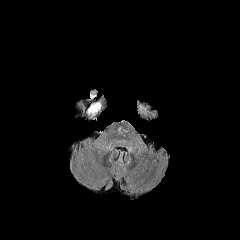
FLAIR magnetic resonance.
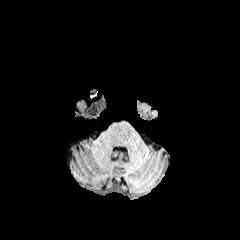
T1-weighted magnetic resonance of the same slice.
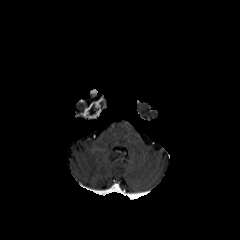
Post-contrast T1-weighted magnetic resonance.
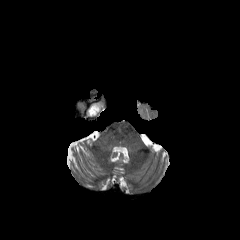
T2-weighted MR image.
2 non-enhancing tumor core regions are bounded by bbox(87, 103, 97, 114); bbox(75, 94, 98, 116). The enhancing tumor lies within bbox(80, 94, 106, 121).